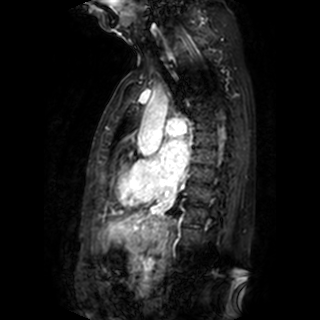

MRI. left_atrium:
  - (x1=159, y1=139, x2=188, y2=179)